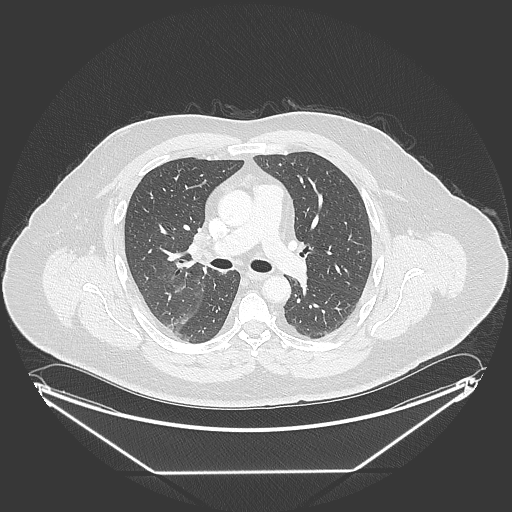

Lung. CT scan slice. Image size 512x512. The lung tumor is located at bbox=[172, 283, 184, 293].